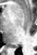
MR image
Segmented structures:
- posterior hippocampus: (x1=12, y1=45, x2=18, y2=48)